Head
FLAIR magnetic resonance.
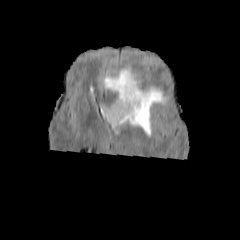
T1-weighted MR.
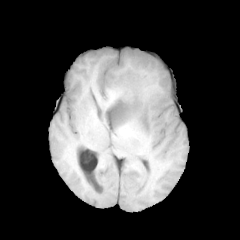
Post-contrast T1-weighted MR.
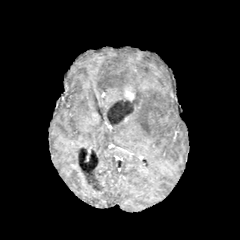
T2-weighted magnetic resonance.
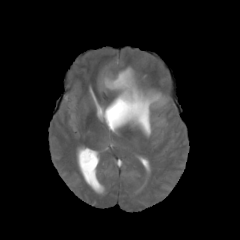
Edema at [101,66,168,135].
Non-enhancing tumor core at [107,98,140,124].
Enhancing tumor at [123,85,134,100].